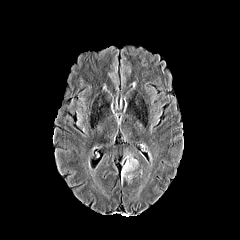
FLAIR MRI.
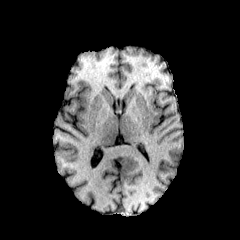
T1-weighted MR image.
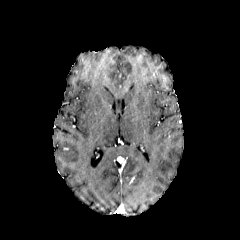
Post-contrast T1-weighted magnetic resonance.
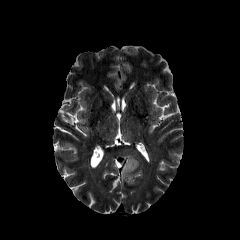
T2-weighted magnetic resonance.
Head; 240x240 px
Edema = box(121, 153, 138, 184).